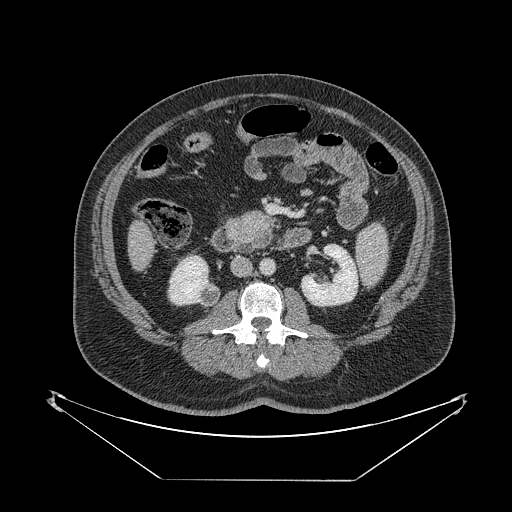 CT image
Pancreas: 230, 214, 272, 253.
Pancreatic tumor: 234, 213, 269, 238.